MRI slice. Hippocampus. Field of view 35 mm wide, 1.00 mm slice spacing.
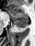
{
  "anterior_hippocampus": [
    "8:10:28:20"
  ],
  "posterior_hippocampus": [
    "13:21:28:27"
  ]
}